FLAIR MRI.
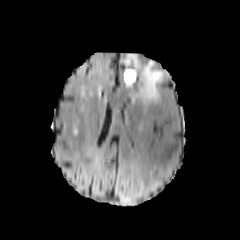
T1-weighted MRI.
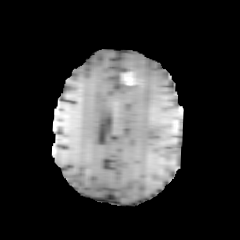
Post-contrast T1-weighted MR image.
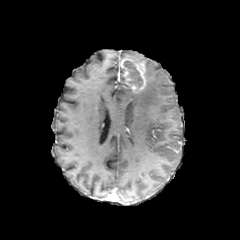
T2-weighted MRI.
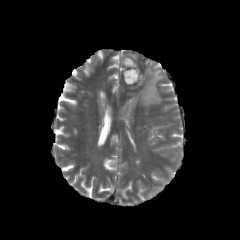
Enhancing tumor = [121,57,146,92].
Edema = [126,54,141,62], [127,60,165,106].
Non-enhancing tumor core = [123,60,143,88].